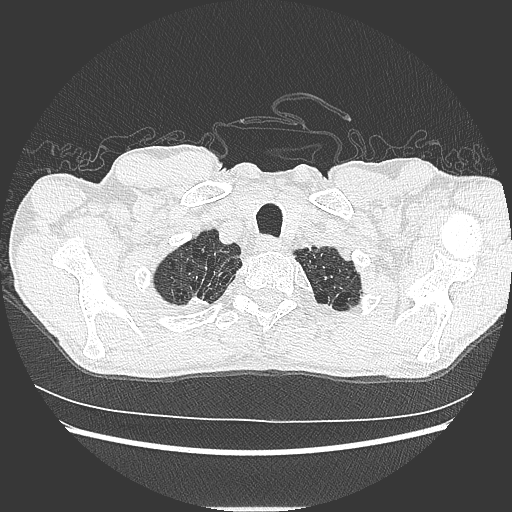 CT.

The lung tumor is bounded by 182,289,209,306.